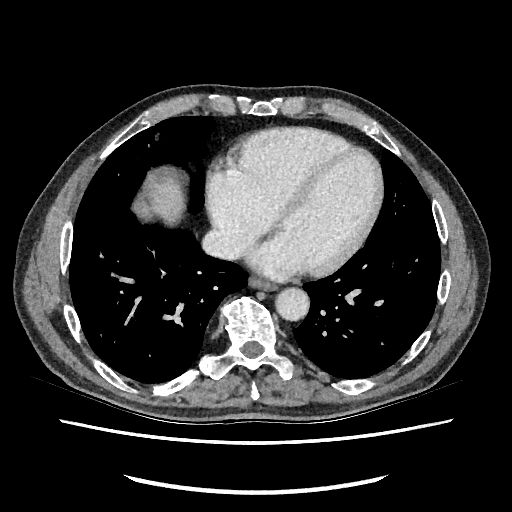 CT. 512x512.
Liver at 145, 177, 183, 223.